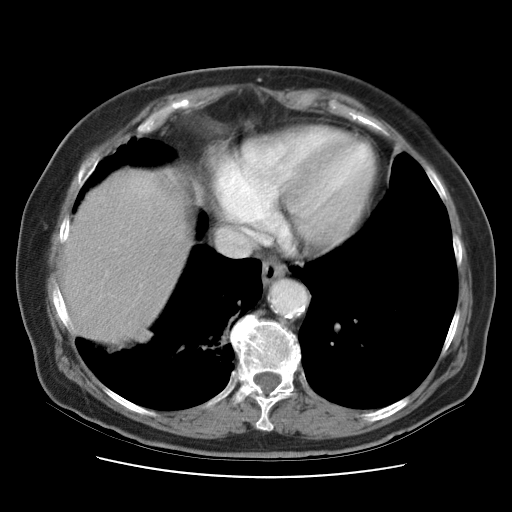
Abdomen; 512x512 px; Computed tomography
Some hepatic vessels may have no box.
liver_tumor:
  - <box>162,174,178,195</box>
hepatic_vessel:
  - <box>219,229,256,256</box>